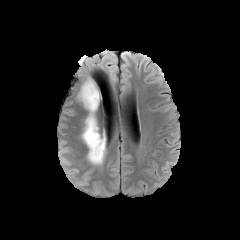
FLAIR MR.
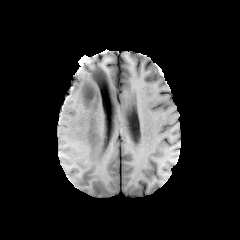
T1-weighted magnetic resonance.
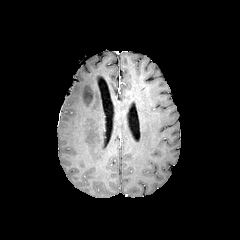
Post-contrast T1-weighted MRI of the same slice.
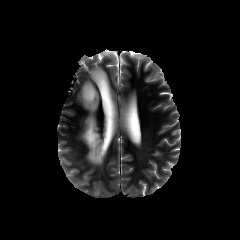
T2-weighted MR.
2 edema regions appear at l=97, t=52, r=113, b=62; l=78, t=79, r=106, b=164.